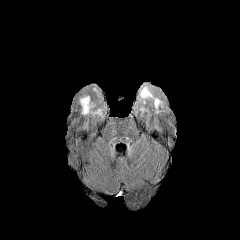
FLAIR MR.
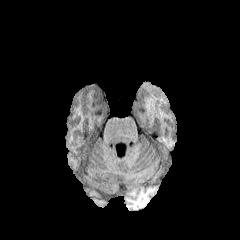
T1-weighted magnetic resonance.
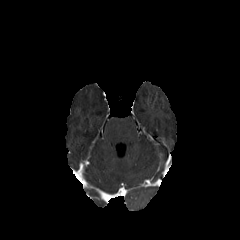
Post-contrast T1-weighted MRI of the same slice.
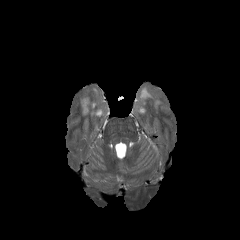
T2-weighted MR.
Image size 240x240; Brain
2 edema regions are located at 140:87:152:98, 80:97:93:114.